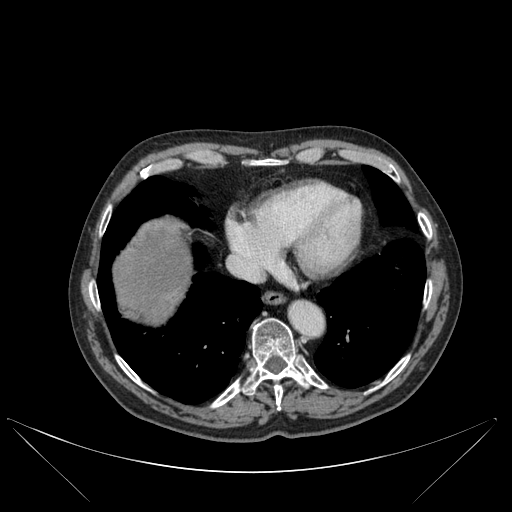 Computed tomography.
bone: {"x1": 424, "y1": 281, "x2": 432, "y2": 305}, {"x1": 250, "y1": 160, "x2": 281, "y2": 165}, {"x1": 89, "y1": 285, "x2": 99, "y2": 307}, {"x1": 382, "y1": 355, "x2": 409, "y2": 384}, {"x1": 100, "y1": 206, "x2": 110, "y2": 234}, {"x1": 116, "y1": 356, "x2": 144, "y2": 386}, {"x1": 418, "y1": 213, "x2": 431, "y2": 237}, {"x1": 384, "y1": 163, "x2": 393, "y2": 174}, {"x1": 211, "y1": 318, "x2": 327, "y2": 408}, {"x1": 141, "y1": 166, "x2": 154, "y2": 178} | liver: {"x1": 113, "y1": 220, "x2": 191, "y2": 324} | lung: {"x1": 314, "y1": 238, "x2": 425, "y2": 387}, {"x1": 193, "y1": 243, "x2": 206, "y2": 265}, {"x1": 362, "y1": 165, "x2": 417, "y2": 232}, {"x1": 97, "y1": 176, "x2": 262, "y2": 403}